Head
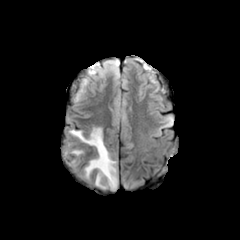
FLAIR MR image.
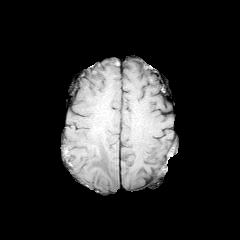
T1-weighted MRI.
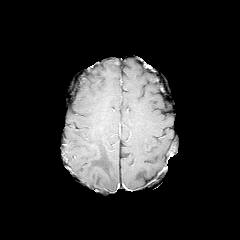
Post-contrast T1-weighted MR.
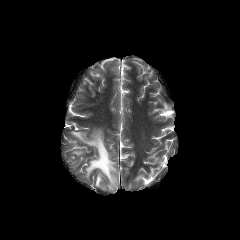
T2-weighted magnetic resonance.
Edema: l=109, t=64, r=119, b=74; l=71, t=147, r=82, b=155; l=70, t=127, r=118, b=190.